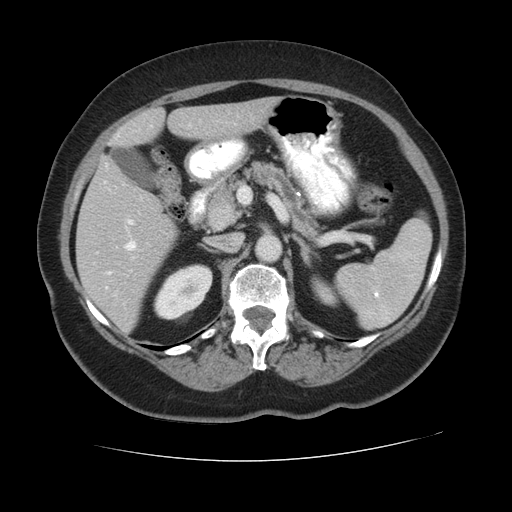
CT slice

Pancreatic tumor = region(208, 200, 237, 230).
Pancreas = region(208, 161, 317, 231).